MRI slice. Medial temporal lobe. 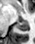 {"posterior_hippocampus": ["(x1=17, y1=19, x2=28, y2=31)"]}